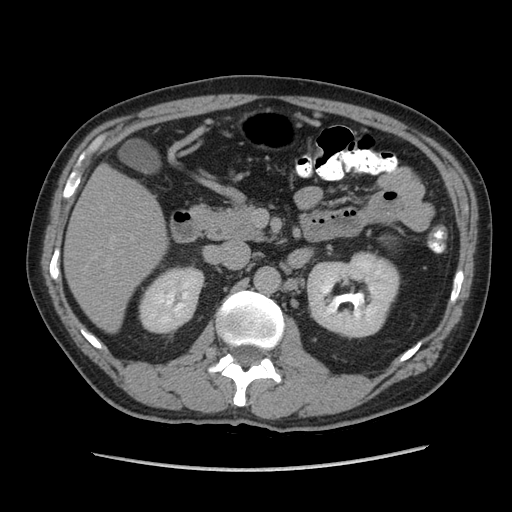

512x512 px; CT
pancreas: 206:201:266:242